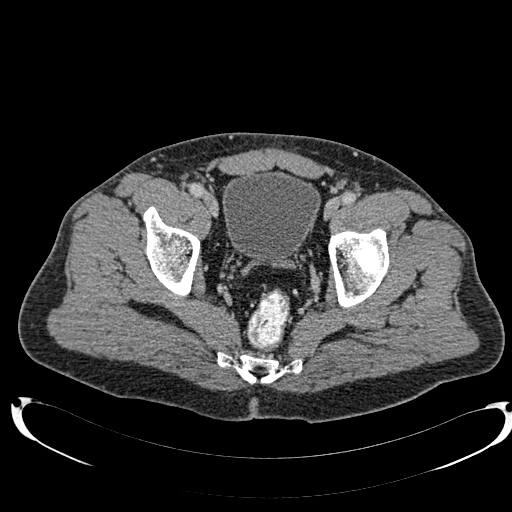
CT slice
Urinary bladder: bounding box [222,170,320,265].